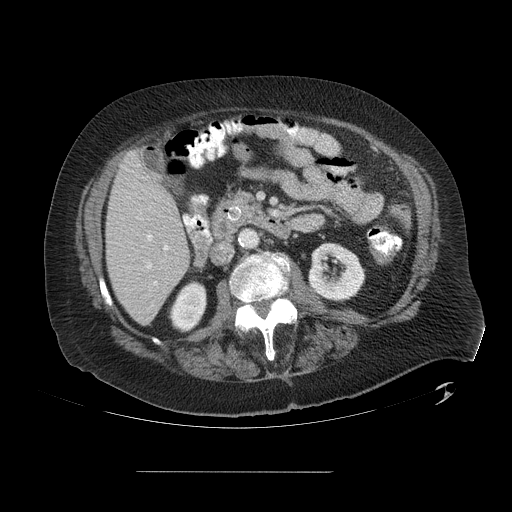 Liver, CT
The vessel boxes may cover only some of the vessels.
hepatic_vessel:
  - (x1=147, y1=262, x2=151, y2=268)
  - (x1=147, y1=231, x2=152, y2=239)
  - (x1=154, y1=281, x2=157, y2=285)
  - (x1=164, y1=245, x2=167, y2=249)